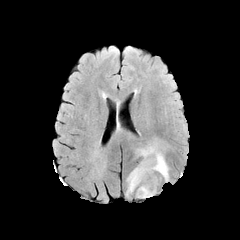
FLAIR MRI.
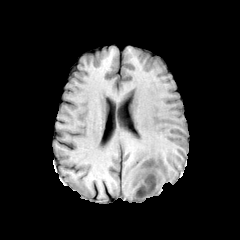
T1-weighted magnetic resonance of the same slice.
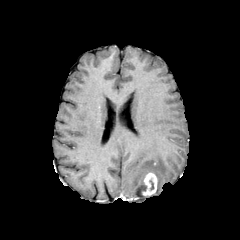
Post-contrast T1-weighted MRI.
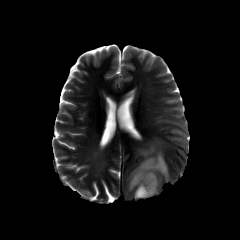
T2-weighted magnetic resonance of the same slice.
Head
Enhancing tumor at 141:172:158:196.
Edema at 136:184:153:198, 126:145:169:195.